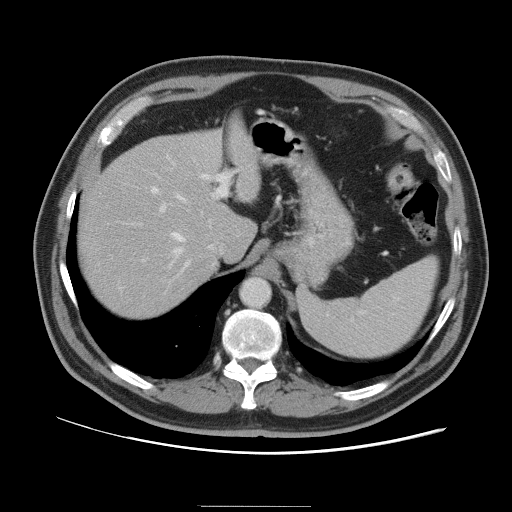

Image size 512x512; CT slice

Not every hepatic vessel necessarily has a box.
{
  "partial": true,
  "hepatic_vessel": {
    "n_total": 16,
    "boxes": [
      "[172, 232, 184, 242]",
      "[160, 203, 170, 212]",
      "[166, 155, 175, 164]",
      "[200, 174, 216, 179]",
      "[151, 187, 157, 192]",
      "[209, 219, 212, 227]",
      "[176, 194, 185, 201]",
      "[141, 258, 147, 261]",
      "[241, 167, 242, 169]",
      "[212, 191, 216, 198]",
      "[209, 247, 211, 248]",
      "[200, 211, 202, 214]",
      "[119, 287, 122, 290]",
      "[176, 261, 189, 276]",
      "[168, 247, 183, 268]"
    ]
  }
}